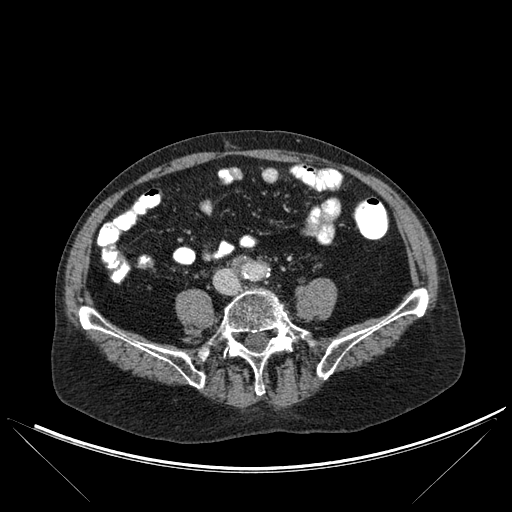

CT. Image size 512x512. 4 bone regions are bounded by 317:288:428:378, 221:290:307:394, 200:349:208:358, 79:306:204:388.